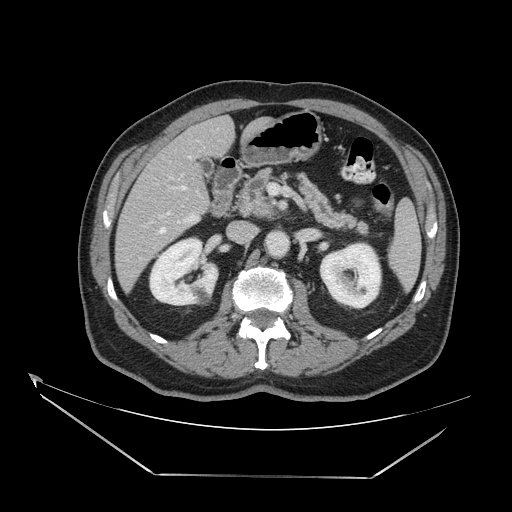
Computed tomography. 512x512 px.

<segmentation>
  <pancreas>296,175,367,233; 238,169,272,217</pancreas>
</segmentation>